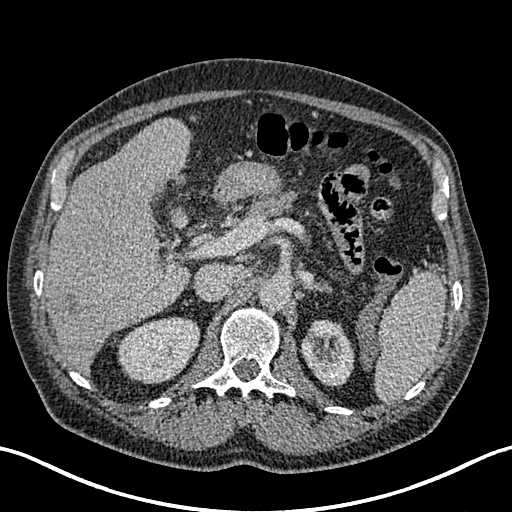
CT.
Segmented structures:
* kidney: <box>302,321,352,385</box>, <box>119,318,198,382</box>
* hepatic lesion: <box>57,291,85,323</box>
* liver: <box>45,118,191,373</box>